38x48, MR image

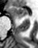

The anterior hippocampus lies within [9,6,28,17].